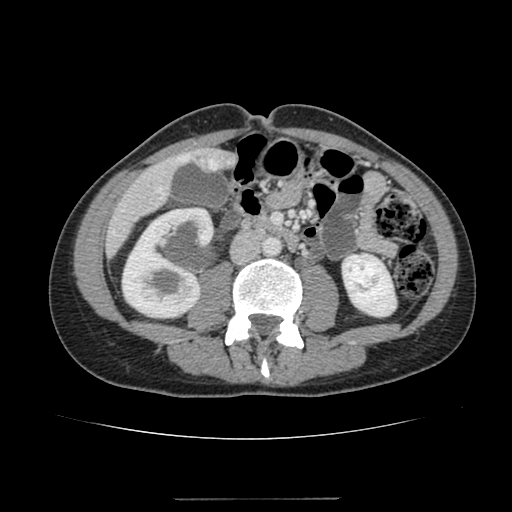 CT.
Kidney = (342, 254, 395, 315), (122, 208, 212, 316).
Liver = (106, 148, 236, 258).